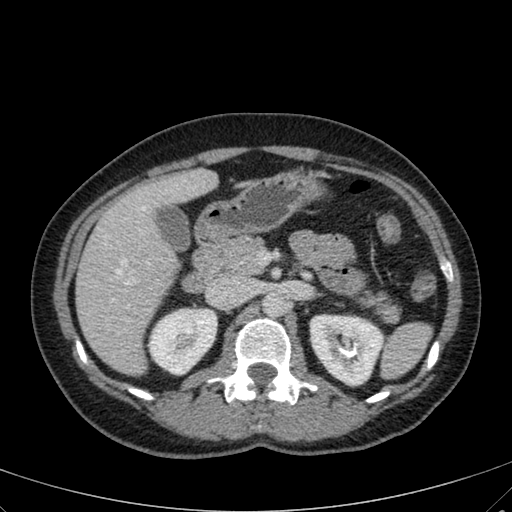 CT scan slice
Liver at region(76, 168, 217, 373).
Kidney at region(311, 315, 382, 384); region(149, 309, 216, 373).